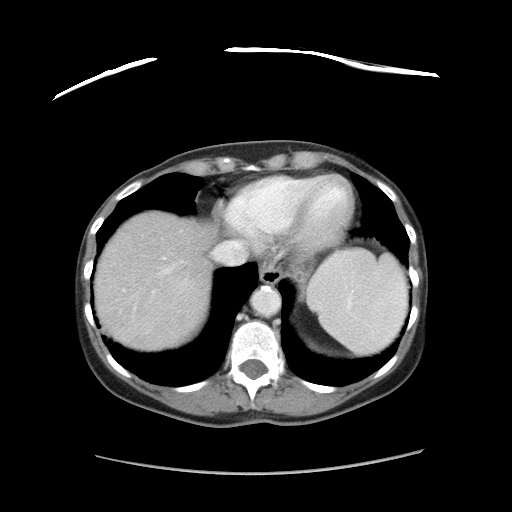

CT
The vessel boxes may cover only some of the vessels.
Findings:
- hepatic vessel: 210 239 246 264, 161 269 169 273, 163 257 164 258, 153 290 155 294